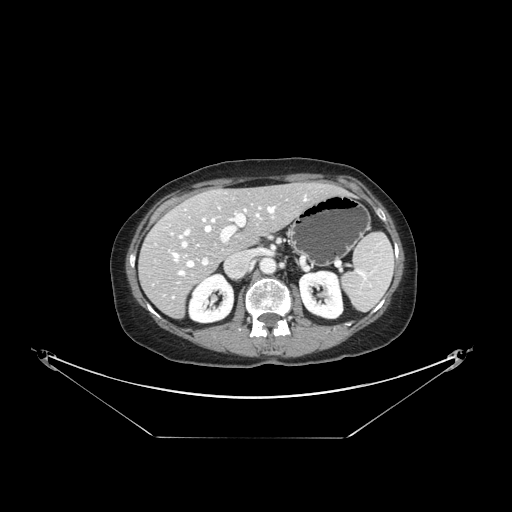
Liver | CT slice
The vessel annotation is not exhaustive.
* hepatic vessel: region(268, 207, 273, 211); region(234, 214, 244, 225); region(206, 226, 209, 230); region(203, 260, 206, 263); region(182, 242, 185, 245); region(186, 231, 187, 233); region(221, 227, 233, 240); region(180, 236, 182, 237)